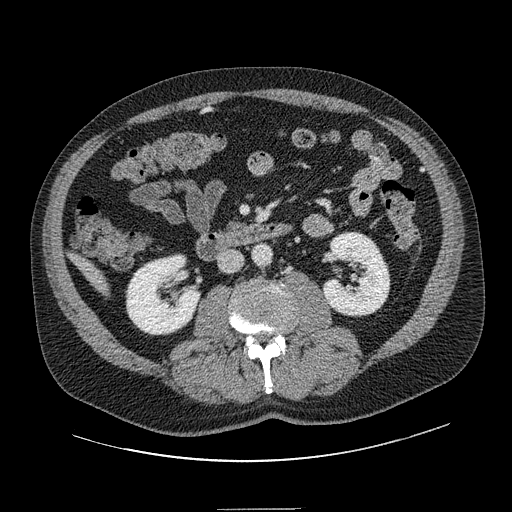

CT image; Abdomen
Pancreas at box=[227, 223, 242, 229].